FLAIR magnetic resonance.
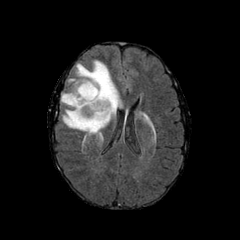
T1-weighted MR image.
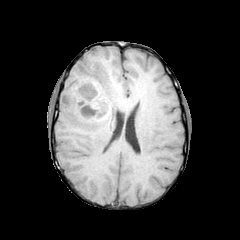
Post-contrast T1-weighted MR image.
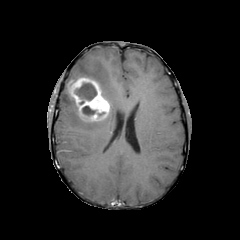
T2-weighted MRI.
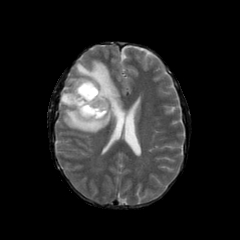
Head
enhancing_tumor:
  - 65 77 109 121
non-enhancing_tumor_core:
  - 74 82 97 100
  - 82 106 105 119
edema:
  - 61 60 121 134